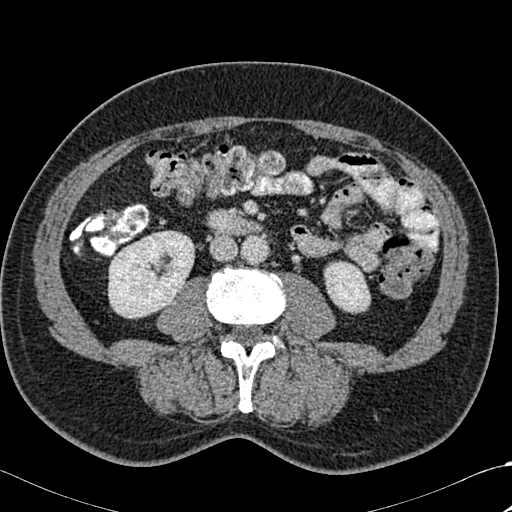

Abdomen; Computed tomography
{
  "kidney": [
    "<bbox>325, 262, 369, 311</bbox>",
    "<bbox>108, 231, 193, 317</bbox>"
  ],
  "bone": [
    "<bbox>221, 336, 282, 412</bbox>",
    "<bbox>207, 268, 285, 332</bbox>"
  ]
}